CT image.
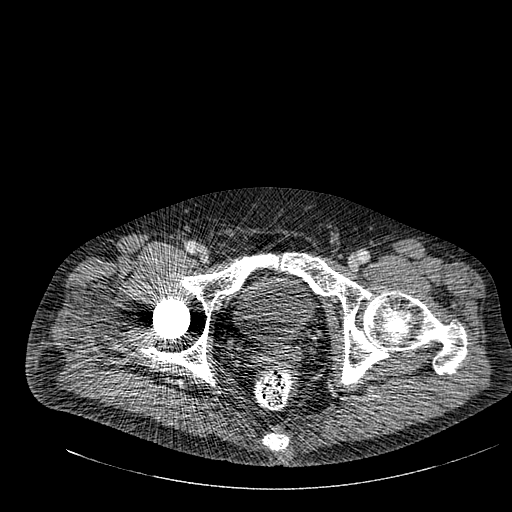
Urinary bladder = [233, 266, 316, 349].